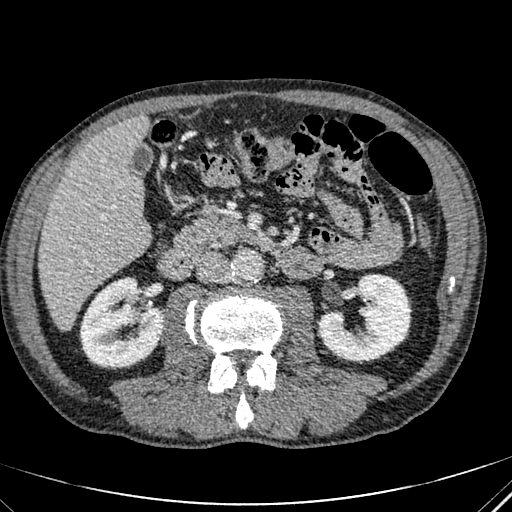 Computed tomography
Annotated regions:
- liver: rect(39, 115, 149, 330)
- kidney: rect(81, 278, 162, 366); rect(320, 275, 409, 359)